Abdomen. CT scan slice. Image size 512x512. 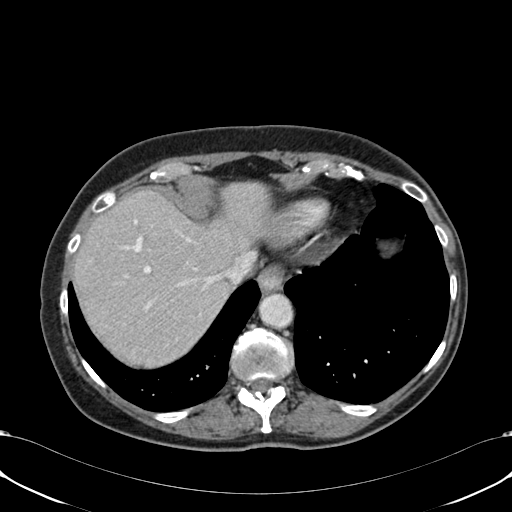
The liver is bounded by 74:182:269:364.